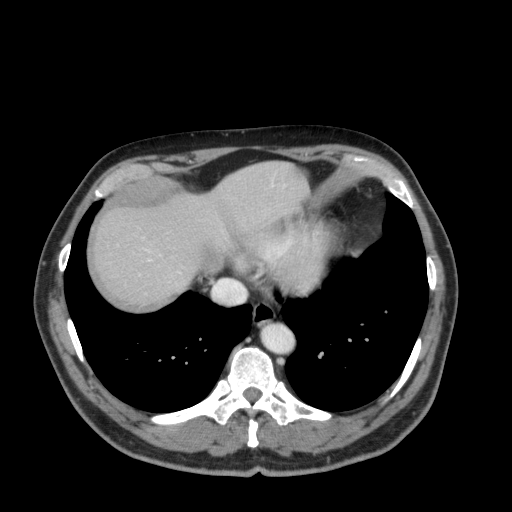
Liver. CT.
Liver: bounding box <bbox>92, 163, 307, 306</bbox>.